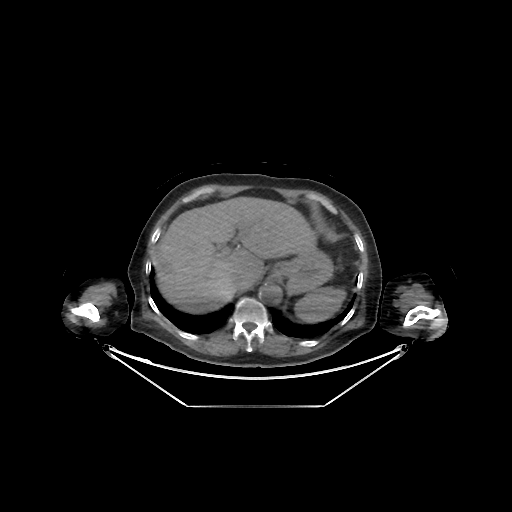 Computed tomography
liver:
  - [153, 197, 315, 314]
bone:
  - [179, 332, 197, 339]
  - [152, 229, 159, 242]
  - [403, 305, 440, 326]
  - [234, 298, 269, 351]
  - [357, 273, 362, 288]
  - [71, 302, 99, 321]
  - [356, 237, 363, 251]
  - [149, 297, 158, 313]
  - [300, 341, 317, 346]
  - [342, 309, 353, 324]
lung:
  - [150, 267, 233, 334]
  - [272, 293, 355, 338]